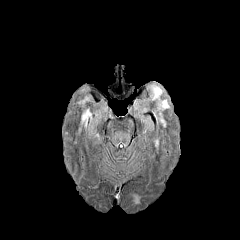
FLAIR MR.
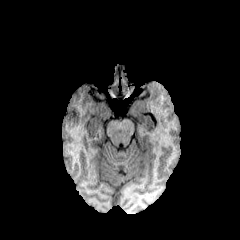
T1-weighted magnetic resonance.
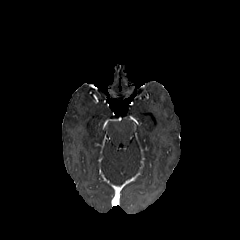
Post-contrast T1-weighted MR of the same slice.
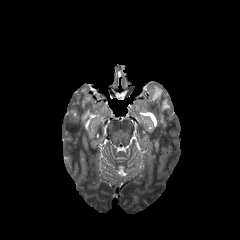
T2-weighted MRI.
Image size 240x240.
• edema: <box>157,100,168,110</box>, <box>81,109,101,125</box>, <box>149,86,161,100</box>